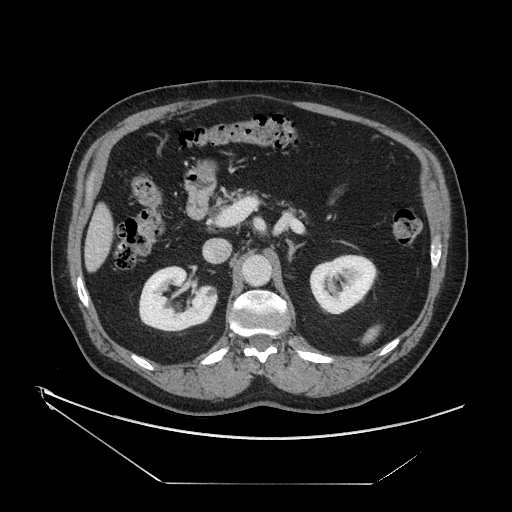
Computed tomography | Abdomen
Pancreas at 209:186:307:218.